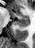 35x48 px. Magnetic resonance. Posterior hippocampus = 16, 18, 29, 28.
Anterior hippocampus = 19, 16, 26, 17.